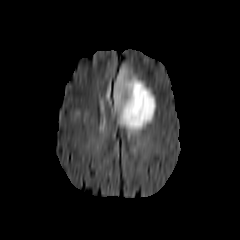
FLAIR MR.
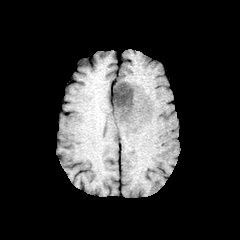
T1-weighted MR image.
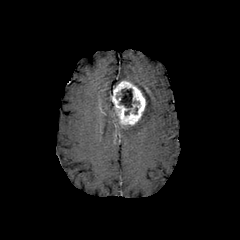
Post-contrast T1-weighted magnetic resonance.
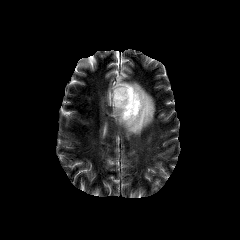
T2-weighted MR image.
Head
non-enhancing tumor core: bbox(120, 88, 139, 107) | enhancing tumor: bbox(112, 81, 145, 126) | edema: bbox(105, 84, 110, 101); bbox(120, 78, 155, 138); bbox(116, 65, 128, 83)